512x512 | CT image | Slice index 15 | Abdomen
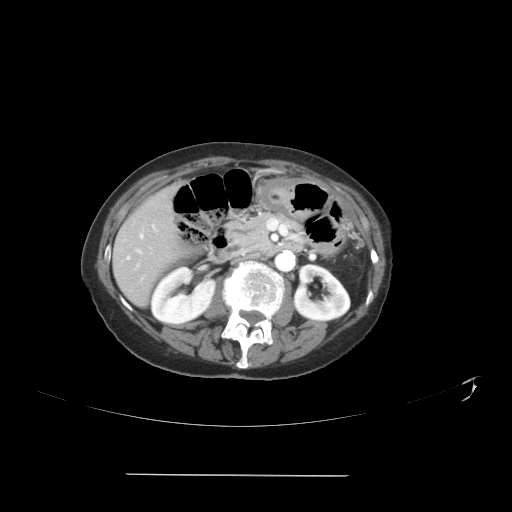 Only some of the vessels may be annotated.
Hepatic vessel at x1=136 y1=249 x2=140 y2=252, x1=152 y1=225 x2=154 y2=229, x1=140 y1=234 x2=143 y2=237, x1=127 y1=256 x2=129 y2=258.